240x240; Slice 107/155; Brain
FLAIR MRI.
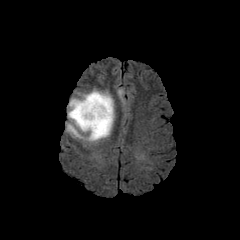
T1-weighted MR image.
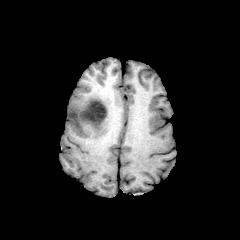
Post-contrast T1-weighted MR.
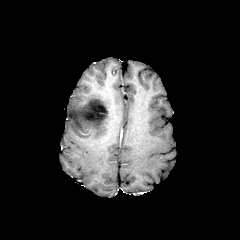
T2-weighted MRI.
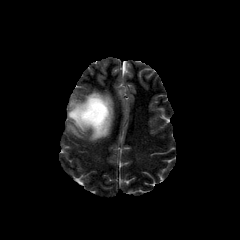
Non-enhancing tumor core at box(80, 96, 113, 140).
Edema at box(66, 89, 114, 142).